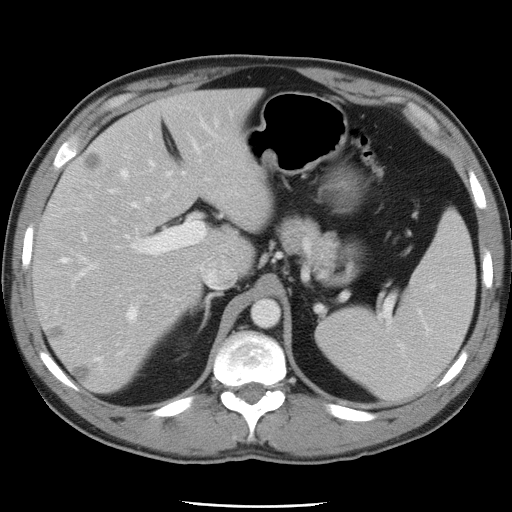
512x512, CT scan slice

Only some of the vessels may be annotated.
15 hepatic vessel regions appear at [x1=95, y1=358, x2=98, y2=360], [x1=150, y1=161, x2=152, y2=163], [x1=197, y1=263, x2=222, y2=288], [x1=125, y1=235, x2=129, y2=238], [x1=131, y1=202, x2=138, y2=207], [x1=167, y1=173, x2=169, y2=174], [x1=74, y1=256, x2=96, y2=280], [x1=193, y1=142, x2=195, y2=145], [x1=126, y1=304, x2=137, y2=322], [x1=82, y1=234, x2=86, y2=239], [x1=109, y1=190, x2=114, y2=191], [x1=222, y1=267, x2=228, y2=273], [x1=62, y1=257, x2=69, y2=262], [x1=131, y1=219, x2=205, y2=254], [x1=121, y1=170, x2=126, y2=176].